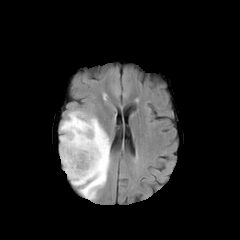
FLAIR MR image.
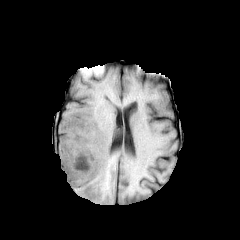
Same slice, T1-weighted MRI.
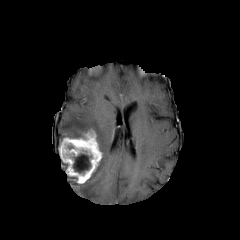
Same slice, post-contrast T1-weighted MR.
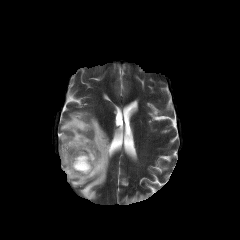
T2-weighted MRI of the same slice.
Head
Non-enhancing tumor core: (73,154,90,172).
Edema: (60,111,110,199).
Enhancing tumor: (59,131,103,185).